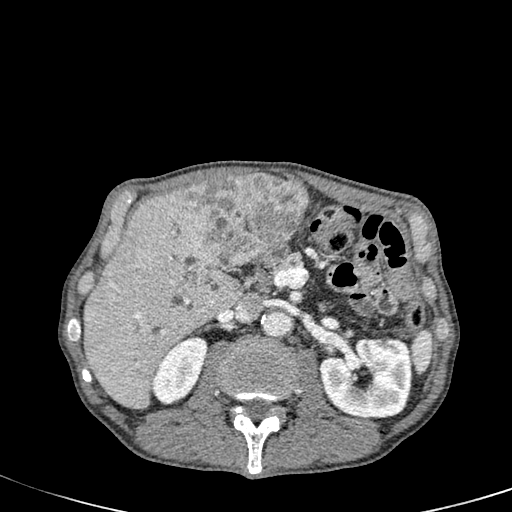

512x512 px; CT scan slice
2 kidney regions appear at <box>152,338,206,403</box>, <box>320,340,410,416</box>. 3 focal liver lesion regions are bounded by <box>185,270,199,282</box>, <box>184,174,308,272</box>, <box>201,273,209,283</box>. The liver appears at <box>83,188,240,409</box>.